Computed tomography

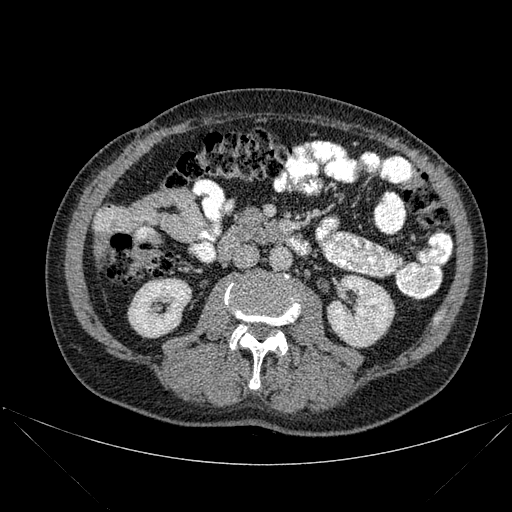 The liver lies within 99,234,109,255. 2 kidney regions are bounded by 328,275,393,346; 128,279,190,337. 2 bone regions are located at 230,324,287,388; 224,280,298,325.